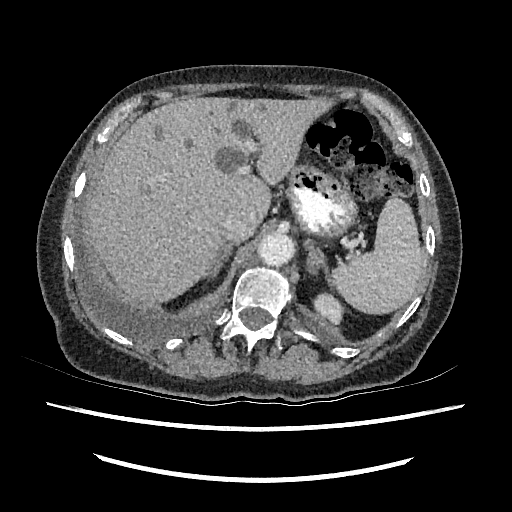
512x512 px | CT
kidney: box=[315, 295, 341, 323] | hepatic lesion: box=[154, 127, 162, 140]; box=[215, 148, 249, 172]; box=[227, 102, 237, 111]; box=[232, 119, 251, 140] | liver: box=[91, 98, 328, 300]